FLAIR MR.
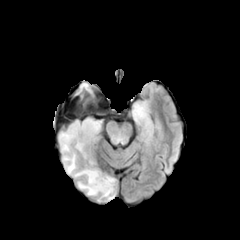
T1-weighted MRI.
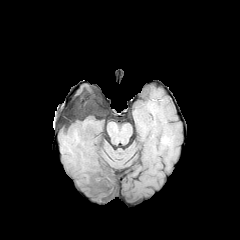
Post-contrast T1-weighted MRI.
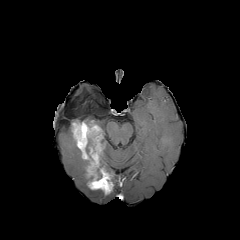
T2-weighted MR.
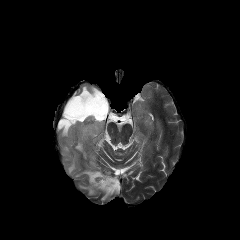
2 enhancing tumor regions are located at x1=87 y1=162 x2=113 y2=194, x1=71 y1=120 x2=101 y2=159. 4 edema regions are located at x1=59 y1=126 x2=117 y2=199, x1=80 y1=84 x2=90 y2=92, x1=68 y1=108 x2=93 y2=123, x1=132 y1=102 x2=146 y2=119. 2 non-enhancing tumor core regions are bounded by x1=108 y1=174 x2=117 y2=191, x1=85 y1=138 x2=107 y2=176.